Abdomen | Slice index 336 | CT image

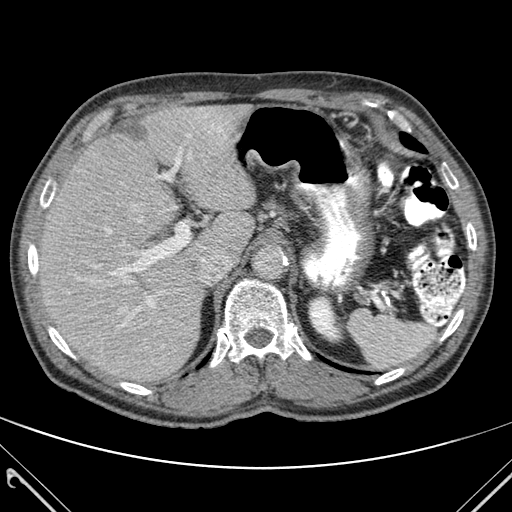 * kidney: x1=310 y1=298 x2=337 y2=337
* lung: x1=400 y1=132 x2=425 y2=152
* bone: x1=28 y1=244 x2=38 y2=273, x1=443 y1=163 x2=457 y2=188, x1=467 y1=224 x2=476 y2=249, x1=49 y1=327 x2=74 y2=357, x1=441 y1=310 x2=463 y2=340, x1=211 y1=280 x2=310 y2=366, x1=375 y1=368 x2=403 y2=384, x1=40 y1=180 x2=54 y2=208, x1=121 y1=382 x2=150 y2=394
* liver: x1=41 y1=104 x2=254 y2=381